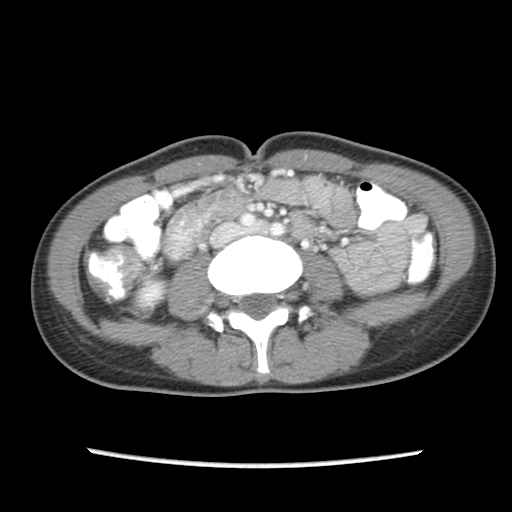

CT slice.

2 colon tumor regions are bounded by box=[107, 246, 139, 289]; box=[83, 251, 111, 300].